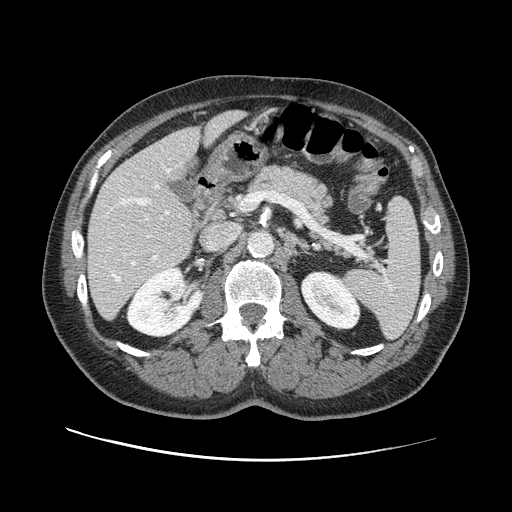 CT scan slice.
pancreas:
  - [224,164,377,267]